240x240
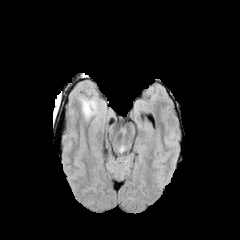
FLAIR MR.
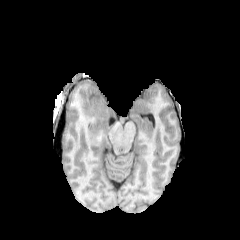
T1-weighted magnetic resonance.
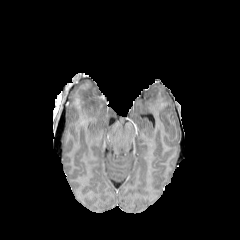
Post-contrast T1-weighted MRI.
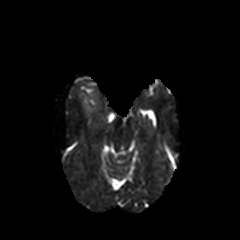
Same slice, T2-weighted MR image.
{
  "edema": [
    "x1=82, y1=98, x2=96, y2=116"
  ]
}